FLAIR MR.
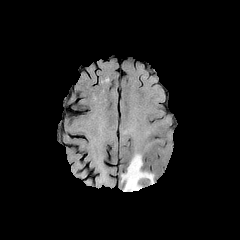
T1-weighted MRI.
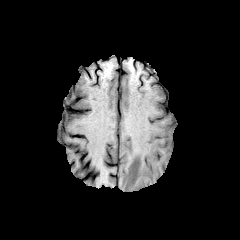
Post-contrast T1-weighted magnetic resonance.
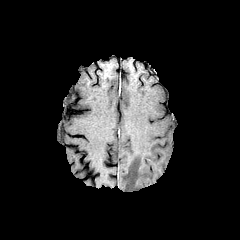
T2-weighted MRI.
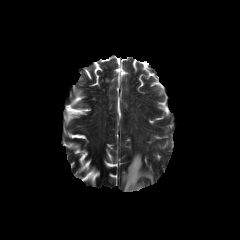
Brain
Edema = box=[121, 154, 153, 191].